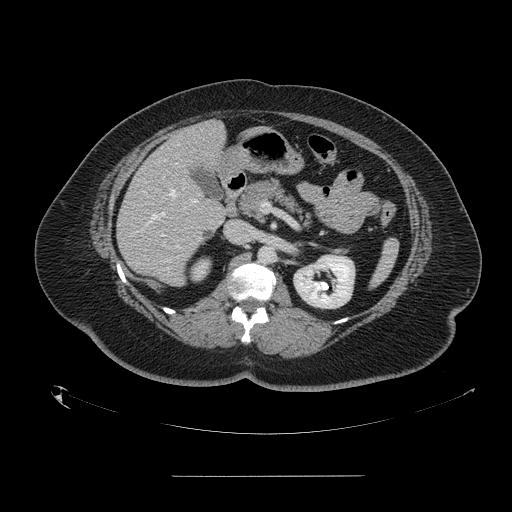 Computed tomography, 512x512
The spleen lies within left=372, top=240, right=398, bottom=286.